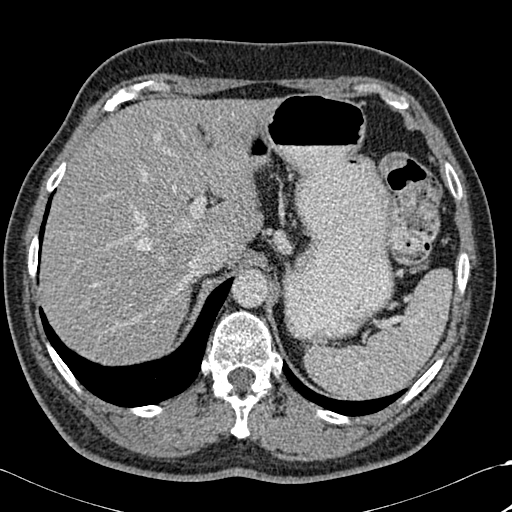
Abdomen. 512x512 px. Computed tomography.
lung: x1=39, y1=192, x2=54, y2=260; x1=283, y1=361, x2=406, y2=416; x1=39, y1=277, x2=233, y2=407 | bone: x1=458, y1=254, x2=468, y2=291; x1=104, y1=83, x2=146, y2=110; x1=132, y1=405, x2=161, y2=416; x1=446, y1=165, x2=461, y2=197; x1=48, y1=346, x2=78, y2=389; x1=317, y1=410, x2=347, y2=423; x1=390, y1=99, x2=407, y2=108; x1=47, y1=163, x2=65, y2=190; x1=202, y1=312, x2=282, y2=437; x1=404, y1=360, x2=441, y2=401; x1=28, y1=237, x2=38, y2=275 | liver: x1=40, y1=99, x2=275, y2=364